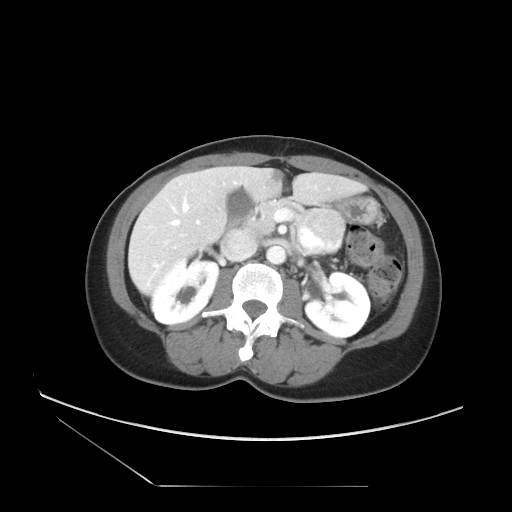 Computed tomography; Image size 512x512

pancreatic_tumor:
  - x1=296, y1=208, x2=345, y2=255
pancreas:
  - x1=248, y1=198, x2=311, y2=235